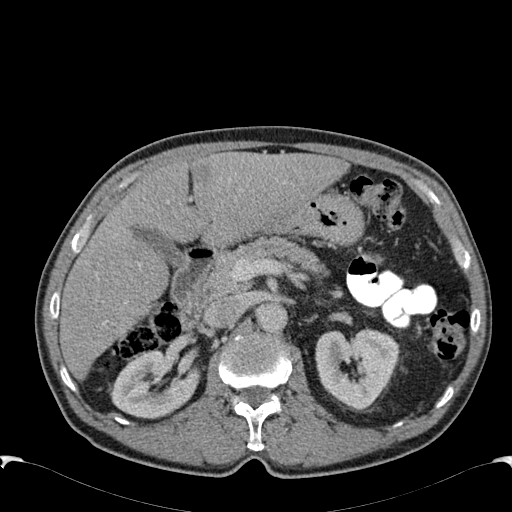

CT image; Abdomen

Kidney: [316, 329, 398, 408], [112, 349, 198, 417].
Hepatic lesion: [196, 165, 212, 182].
Liver: [60, 153, 348, 379].